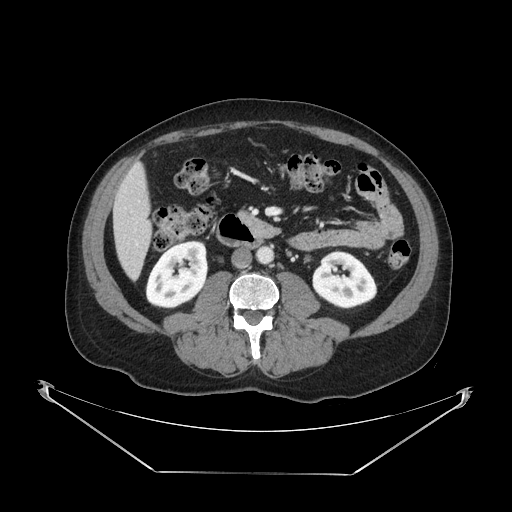
512x512; CT slice; Abdomen
{"pancreas": ["[238,210,280,237]"]}